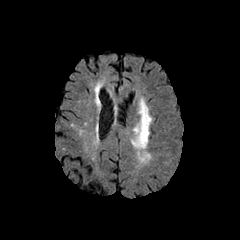
FLAIR MRI.
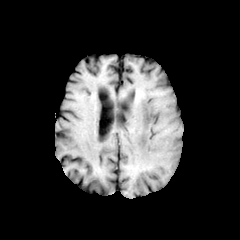
T1-weighted MRI.
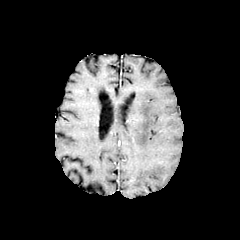
Post-contrast T1-weighted magnetic resonance of the same slice.
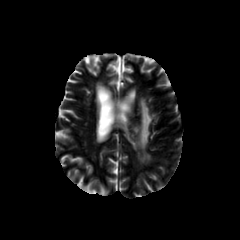
T2-weighted MRI.
{
  "edema": [
    "(125, 98, 154, 162)"
  ]
}